Abdomen, 512x512 px, Slice 420/908, CT slice

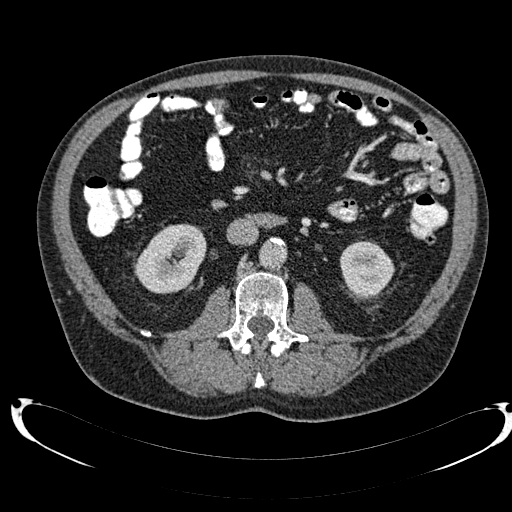 Annotated regions:
- kidney: [135, 224, 205, 293], [340, 241, 394, 298]